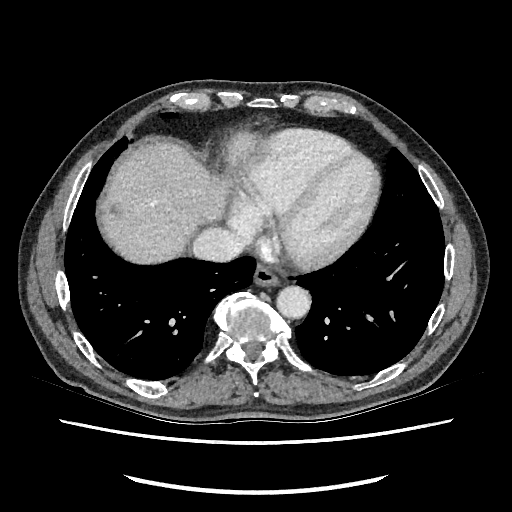

CT

hepatic_lesion:
  - [111,205,120,215]
liver:
  - [227,133,255,165]
  - [104,142,229,263]